Hippocampus; 36x50; MR 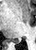 Posterior hippocampus = [9,39,18,43].